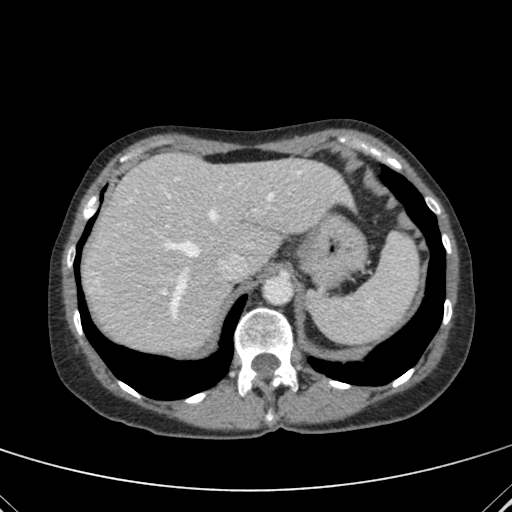

512x512 | Liver | CT slice
Annotated regions:
• liver: 83 153 355 351